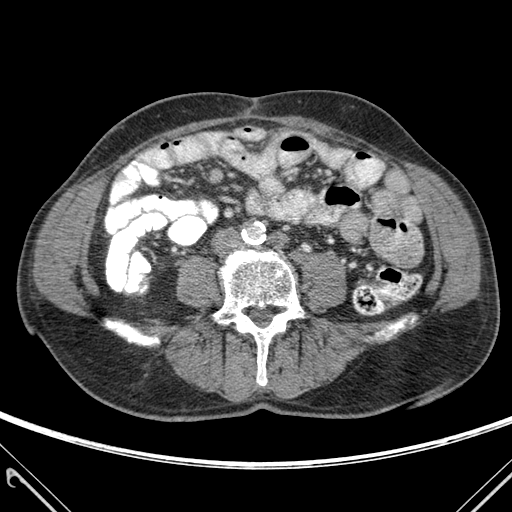

CT, Image size 512x512
<segmentation>
  <bone>388 319 405 332, 106 321 158 344, 213 250 303 385</bone>
</segmentation>